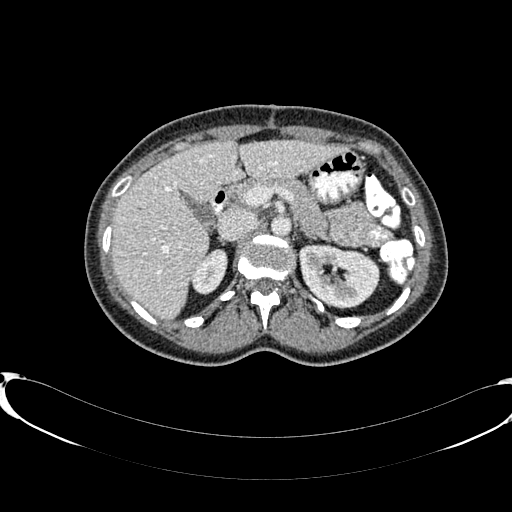 Abdomen. 512x512 px. Computed tomography.

<segmentation>
  <liver>(111,141,348,318)</liver>
  <kidney>(300,246,377,306), (194,253,225,292)</kidney>
</segmentation>